512x512 px | CT image 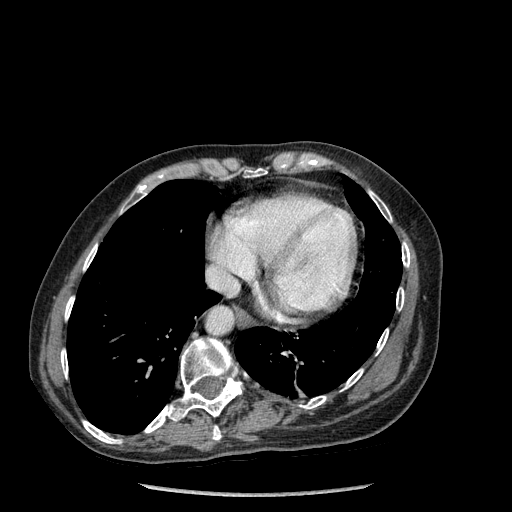 bone:
  - box(341, 369, 363, 391)
  - box(83, 243, 97, 271)
  - box(396, 287, 404, 310)
  - box(82, 420, 121, 443)
  - box(368, 190, 392, 222)
  - box(144, 337, 242, 433)
  - box(212, 425, 221, 440)
  - box(244, 168, 267, 177)
  - box(60, 349, 68, 378)
  - box(299, 396, 326, 409)
  - box(402, 242, 410, 267)
  - box(376, 328, 388, 355)
  - box(120, 184, 146, 213)
  - box(64, 296, 74, 320)
lung:
  - box(234, 176, 401, 398)
  - box(67, 179, 222, 434)